240x240.
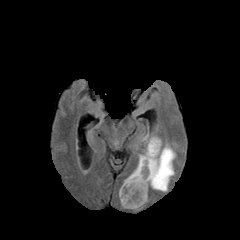
FLAIR MR image.
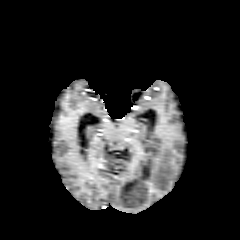
T1-weighted MR image.
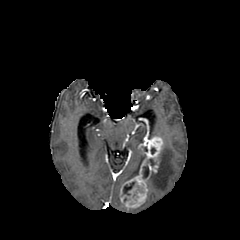
Post-contrast T1-weighted MRI.
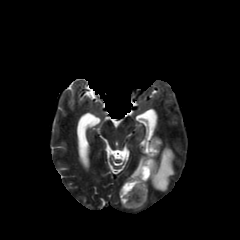
T2-weighted MRI of the same slice.
{"edema": ["124,153,145,182", "149,144,175,191"], "non-enhancing_tumor_core": ["142,166,148,178", "138,144,147,152", "123,183,134,195"], "enhancing_tumor": ["119,137,162,209"]}